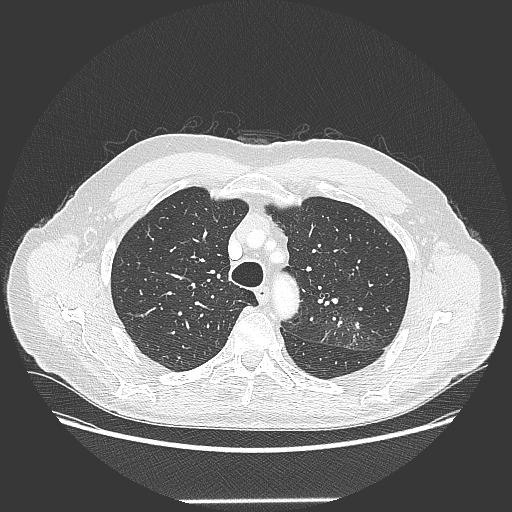
CT slice, Chest

<segmentation>
  <lung_tumor>bbox=[353, 320, 360, 329]</lung_tumor>
</segmentation>